FLAIR magnetic resonance.
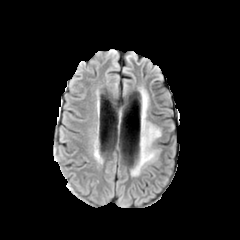
T1-weighted magnetic resonance.
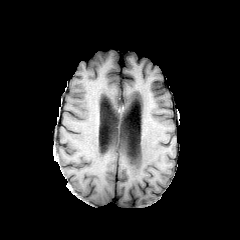
Post-contrast T1-weighted MR image.
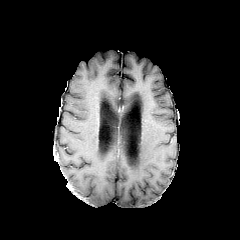
T2-weighted MR.
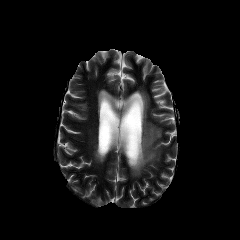
Brain. 240x240 px.
The edema is at region(132, 90, 160, 176).